FLAIR magnetic resonance.
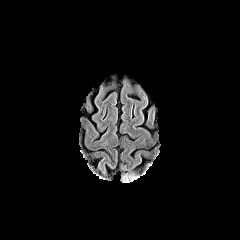
T1-weighted magnetic resonance.
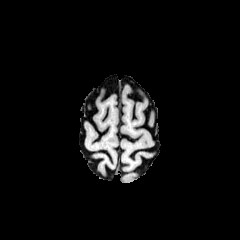
Post-contrast T1-weighted MR image.
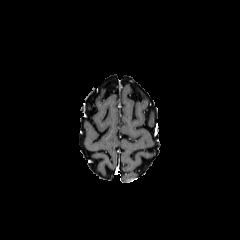
T2-weighted MR image.
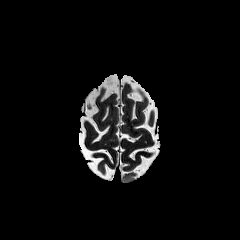
Brain. 240x240 px.
The edema is located at bbox=[120, 173, 139, 182].